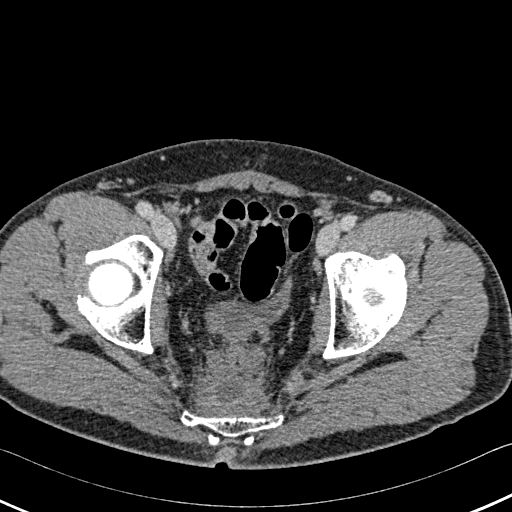 CT image.

4 bone regions appear at (x1=206, y1=433, x2=219, y2=444), (x1=323, y1=251, x2=406, y2=358), (x1=181, y1=411, x2=283, y2=444), (x1=77, y1=235, x2=162, y2=353).